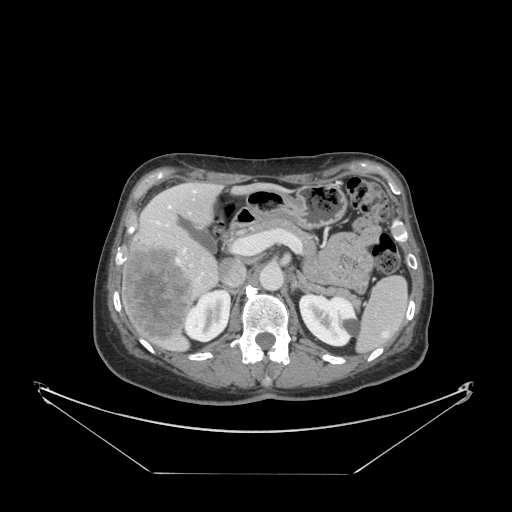

Computed tomography

{"spleen": ["[x1=358, y1=278, x2=408, y2=351]"]}